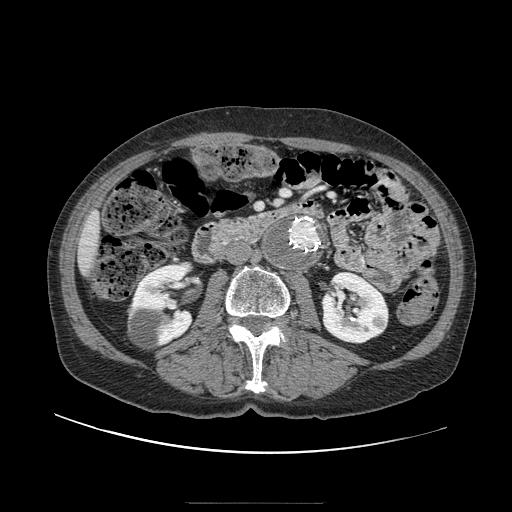 Abdomen. CT.
The pancreas appears at bbox(224, 218, 243, 232).